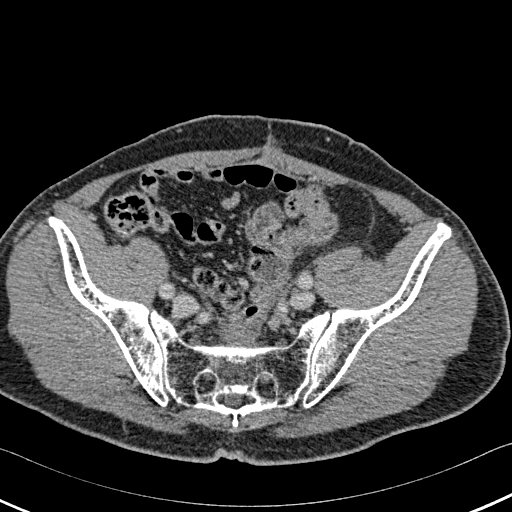
CT scan slice
Bone = <bbox>49, 217, 450, 426</bbox>.